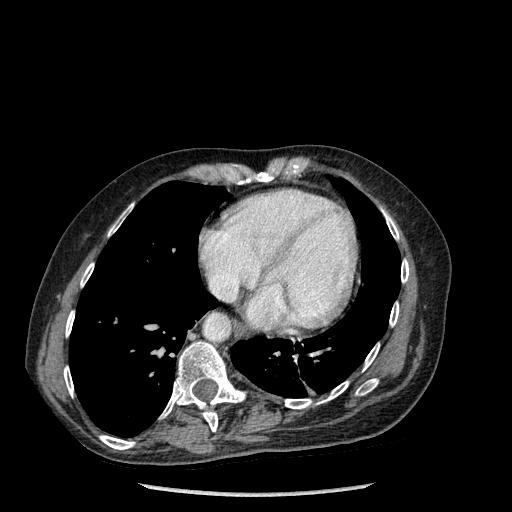
CT scan slice; Thorax

2 lung regions are located at x1=69, y1=181, x2=228, y2=437; x1=231, y1=180, x2=400, y2=398. 13 bone regions are located at x1=382, y1=210, x2=399, y2=240; x1=99, y1=435, x2=134, y2=449; x1=355, y1=378, x2=378, y2=395; x1=159, y1=341, x2=245, y2=431; x1=401, y1=259, x2=408, y2=282; x1=80, y1=263, x2=93, y2=287; x1=238, y1=171, x2=273, y2=184; x1=63, y1=366, x2=73, y2=397; x1=65, y1=311, x2=74, y2=336; x1=362, y1=343, x2=379, y2=371; x1=284, y1=381, x2=348, y2=408; x1=389, y1=302, x2=398, y2=326; x1=108, y1=203, x2=133, y2=236.